CT; Slice index 247; 512x512 px; Image width 360 mm

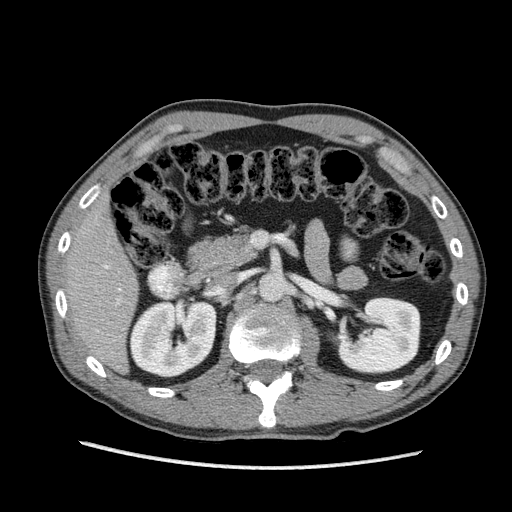

2 kidney regions appear at bbox(339, 298, 419, 371); bbox(131, 303, 215, 375). The liver appears at bbox(62, 195, 139, 373).